Abdomen; Slice 447 of 629; Image size 512x512; CT slice; Field of view 400 mm wide, 0.70 mm slice spacing

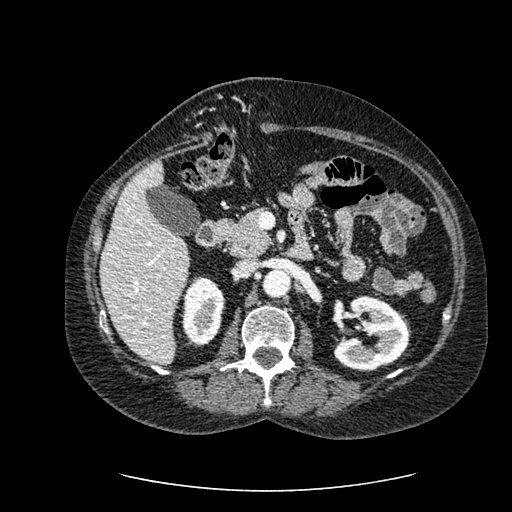
{
  "liver": [
    "left=100, top=160, right=187, bottom=363"
  ],
  "kidney": [
    "left=183, top=278, right=223, bottom=344",
    "left=333, top=296, right=408, bottom=369"
  ]
}